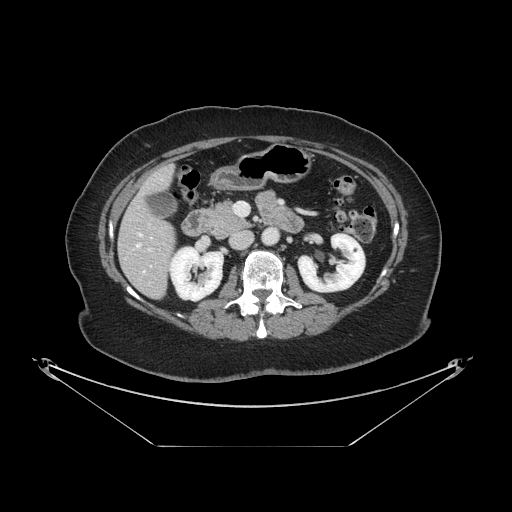

CT scan slice
The pancreas is at x1=201 y1=201 x2=250 y2=239.